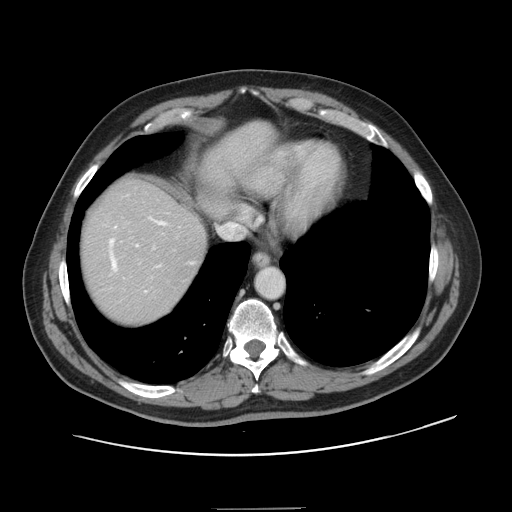 CT scan slice

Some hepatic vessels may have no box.
Segmented structures:
- hepatic vessel: (left=114, top=226, right=116, bottom=227), (left=151, top=219, right=164, bottom=224), (left=109, top=239, right=115, bottom=268)